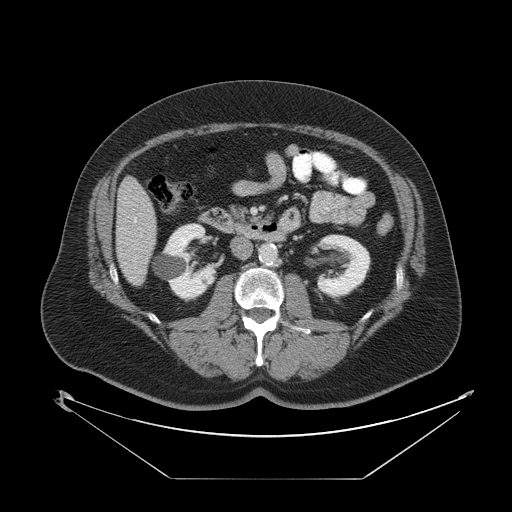 CT | Liver
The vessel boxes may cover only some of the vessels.
hepatic_vessel:
  - <box>134,218,136,222</box>